Slice index 86, CT slice
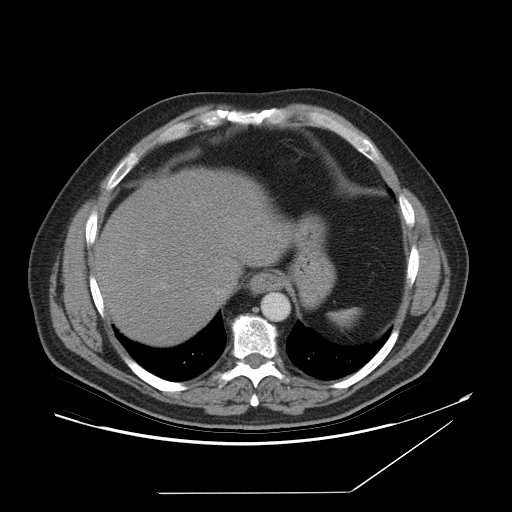

spleen: x1=330 y1=310 x2=360 y2=324